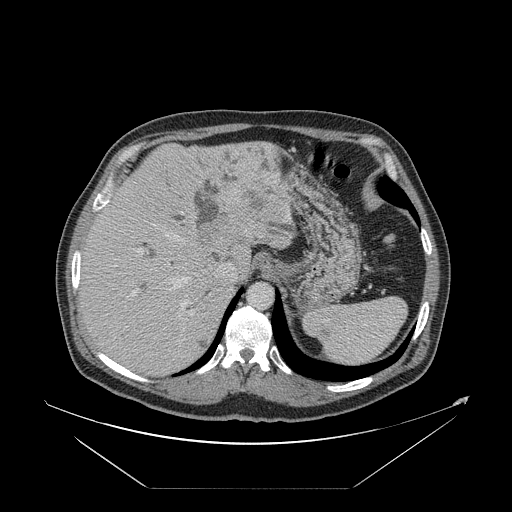

Computed tomography. Liver.

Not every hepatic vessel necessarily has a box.
11 hepatic vessel regions are located at {"x1": 183, "y1": 319, "x2": 186, "y2": 320}, {"x1": 215, "y1": 263, "x2": 236, "y2": 280}, {"x1": 228, "y1": 173, "x2": 230, "y2": 175}, {"x1": 168, "y1": 276, "x2": 189, "y2": 290}, {"x1": 167, "y1": 264, "x2": 168, "y2": 265}, {"x1": 127, "y1": 289, "x2": 138, "y2": 299}, {"x1": 134, "y1": 249, "x2": 143, "y2": 254}, {"x1": 159, "y1": 228, "x2": 185, "y2": 242}, {"x1": 180, "y1": 315, "x2": 182, "y2": 318}, {"x1": 211, "y1": 180, "x2": 218, "y2": 184}, {"x1": 180, "y1": 299, "x2": 194, "y2": 314}. The liver tumor is located at {"x1": 199, "y1": 205, "x2": 231, "y2": 238}.